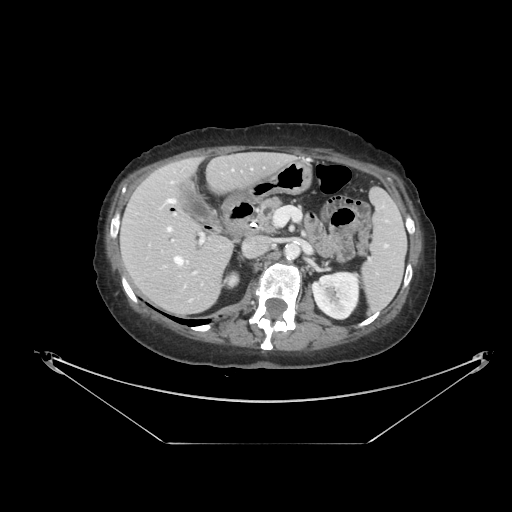

CT image
The pancreas appears at (259, 198, 281, 232).